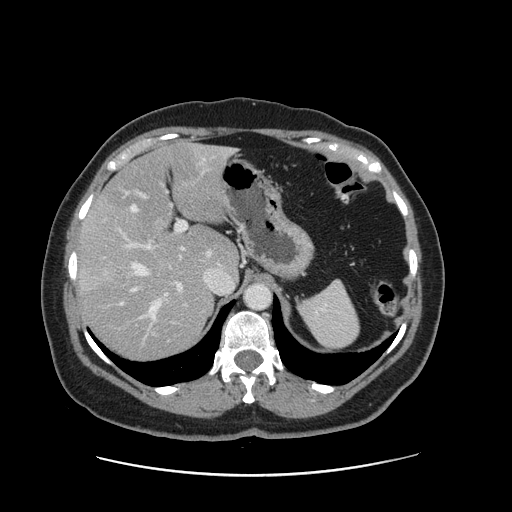

CT scan slice
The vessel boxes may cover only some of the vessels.
Segmented structures:
* hepatic vessel: (119, 302, 123, 305), (137, 192, 145, 196), (127, 242, 135, 247), (146, 243, 151, 248), (176, 221, 186, 231), (143, 300, 160, 320), (130, 288, 136, 291), (132, 263, 147, 275), (119, 229, 121, 230), (181, 247, 184, 249), (177, 282, 181, 289), (164, 293, 167, 296), (126, 191, 129, 193), (231, 150, 233, 151)
* liver tumor: (114, 269, 128, 286)